FLAIR MR.
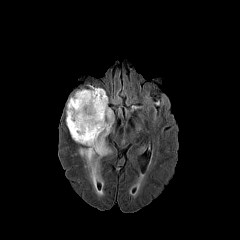
T1-weighted MRI.
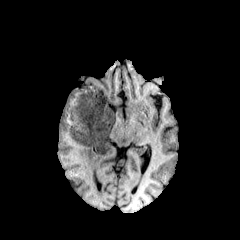
Post-contrast T1-weighted magnetic resonance.
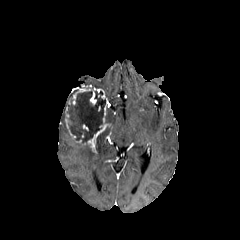
T2-weighted magnetic resonance.
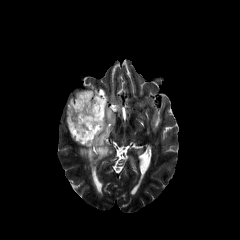
Brain
Segmented structures:
- non-enhancing tumor core: 64,88,105,142
- enhancing tumor: 73,84,92,99; 64,88,109,159
- edema: 81,127,116,164; 106,108,114,124